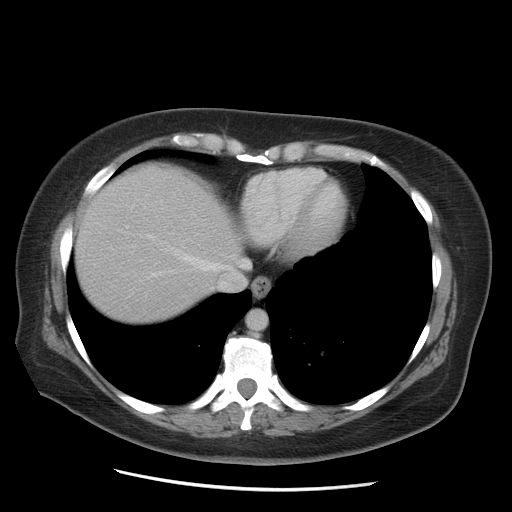 512x512 px; CT scan slice
The liver lies within left=76, top=166, right=242, bottom=321.